36x48; MR; Hippocampus

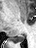 Posterior hippocampus — x1=12, y1=35, x2=25, y2=42.